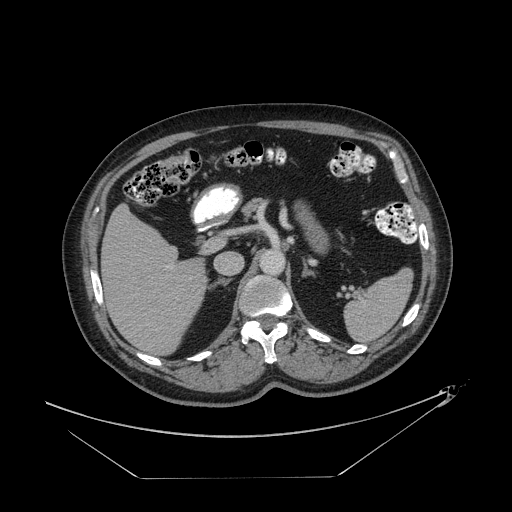
CT scan slice

colon_tumor:
  - [159, 155, 187, 166]
  - [167, 177, 177, 182]